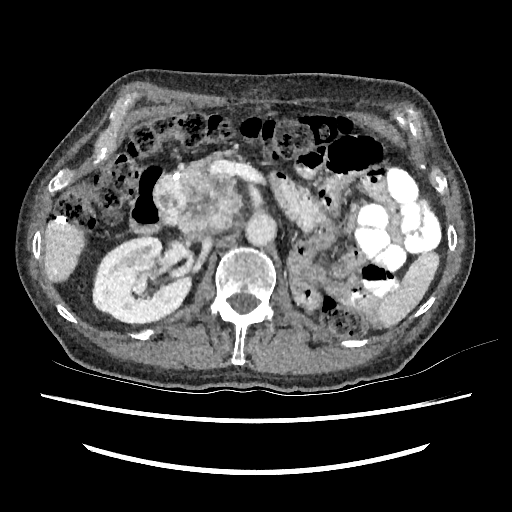

CT
The kidney lies within x1=93, y1=237, x2=190, y2=322. The liver is at x1=45, y1=221, x2=83, y2=281.